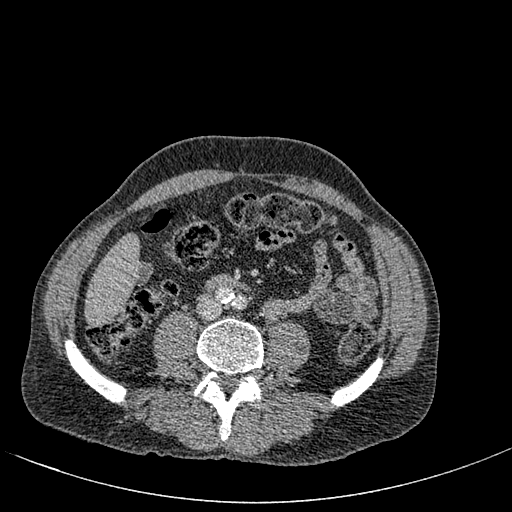 CT slice. Image size 512x512. liver: 85:234:138:322